Lung; CT; 512x512 px
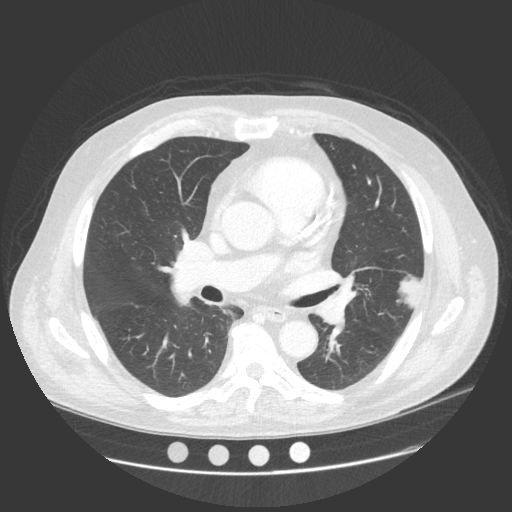

lung_tumor:
  - bbox(395, 274, 423, 309)